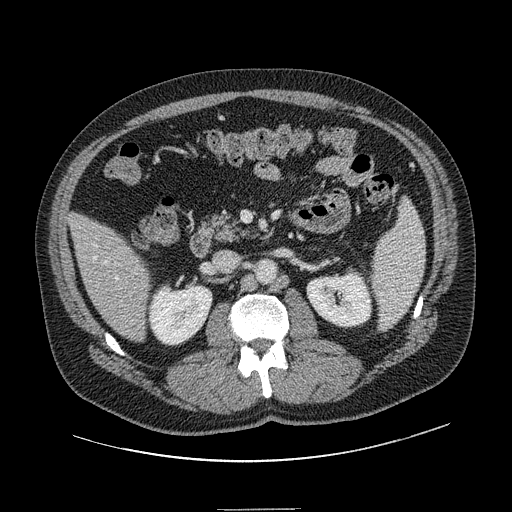 CT scan slice

The pancreas lies within <bbox>206, 215, 247, 241</bbox>.